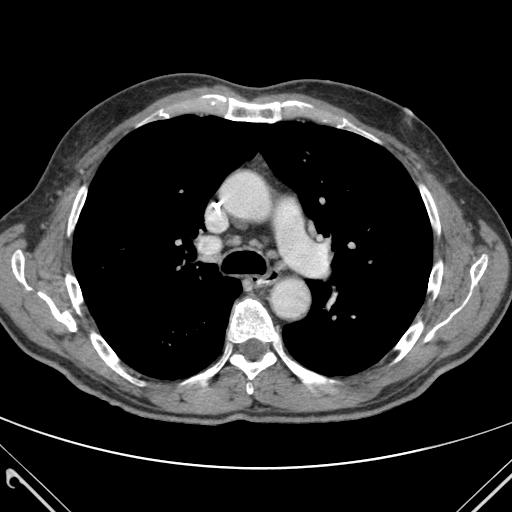
CT | Chest
<segmentation>
  <bone>box(428, 262, 442, 298); box(425, 297, 468, 341); box(203, 95, 311, 122); box(420, 186, 440, 232); box(320, 115, 353, 127); box(229, 299, 325, 383); box(68, 187, 86, 232); box(470, 255, 487, 287); box(38, 292, 76, 331); box(154, 110, 171, 117); box(91, 334, 130, 380); box(395, 322, 422, 361); box(12, 250, 30, 289); box(66, 275, 82, 313); box(183, 348, 275, 383)</bone>
  <lung>box(72, 115, 432, 379)</lung>
</segmentation>